FLAIR MR image.
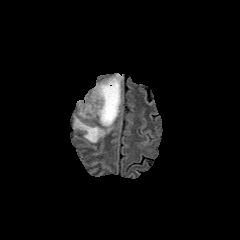
T1-weighted magnetic resonance.
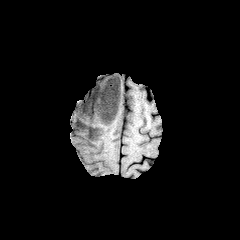
Post-contrast T1-weighted MRI.
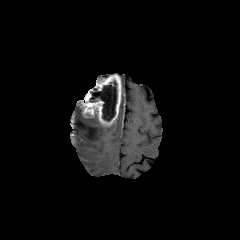
T2-weighted MR.
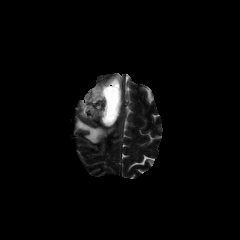
The enhancing tumor appears at (79, 74, 121, 126). The non-enhancing tumor core is at (92, 85, 116, 121). The edema appears at (73, 116, 113, 143).